Slice 71 of 155; Brain; Field of view 240 mm wide, 1.00 mm slice spacing; 240x240
FLAIR MR image.
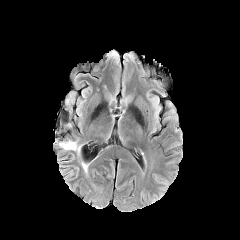
T1-weighted MR.
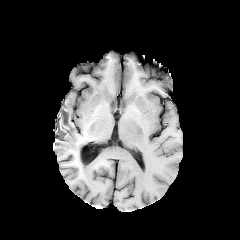
Post-contrast T1-weighted magnetic resonance.
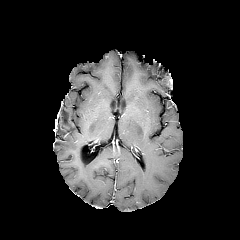
T2-weighted MR image.
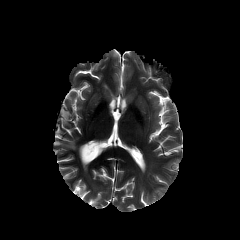
Edema = 59, 138, 81, 154; 65, 92, 74, 104.